Slice index 126; 240x240 px
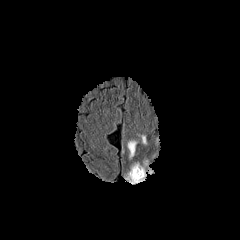
FLAIR MR.
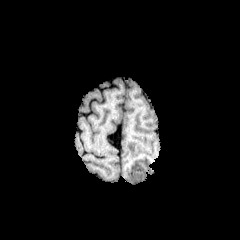
T1-weighted MR image of the same slice.
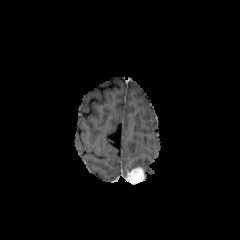
Post-contrast T1-weighted MR.
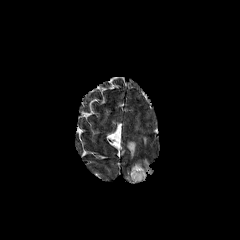
T2-weighted MR.
edema: bbox(127, 140, 136, 158) | enhancing tumor: bbox(125, 168, 144, 184)